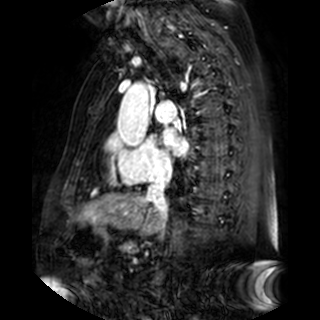 320x320 px, MRI
Left atrium at 163, 128, 188, 155.